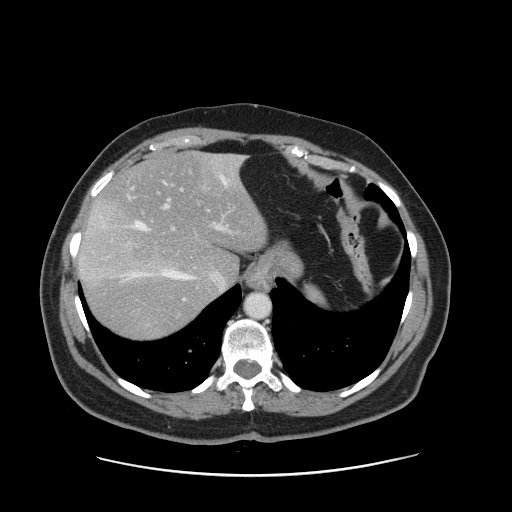

CT | 512x512 px
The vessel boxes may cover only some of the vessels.
<segmentation>
  <hepatic_vessel>(181, 189, 182, 190), (240, 157, 242, 158), (183, 274, 190, 279), (127, 272, 142, 277), (183, 298, 185, 300), (172, 227, 173, 229), (163, 270, 172, 275), (214, 223, 228, 229), (221, 177, 226, 183), (164, 198, 170, 207)</hepatic_vessel>
</segmentation>